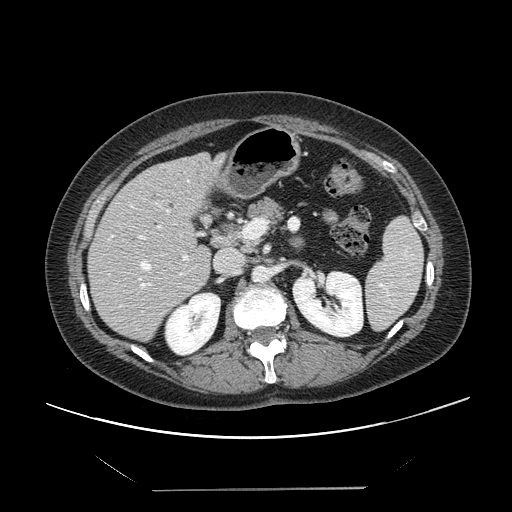 512x512 px. Liver. CT image.

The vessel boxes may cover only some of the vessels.
{"hepatic_vessel": ["x1=182, y1=254, x2=189, y2=261", "x1=243, y1=218, x2=261, y2=238", "x1=138, y1=234, x2=146, y2=239", "x1=215, y1=249, x2=243, y2=272", "x1=154, y1=202, x2=170, y2=213", "x1=139, y1=260, x2=151, y2=271", "x1=187, y1=180, x2=188, y2=181", "x1=138, y1=277, x2=151, y2=288", "x1=180, y1=234, x2=182, y2=237", "x1=108, y1=234, x2=112, y2=241", "x1=129, y1=204, x2=135, y2=208", "x1=157, y1=224, x2=162, y2=228"]}